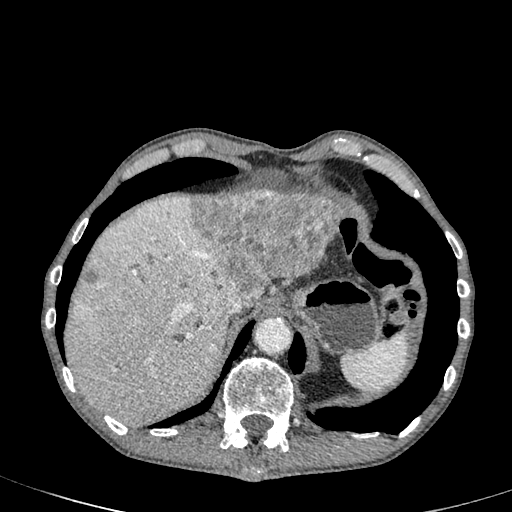
Computed tomography, Image size 512x512
* hepatic lesion: bbox=[83, 269, 97, 283]; bbox=[190, 191, 343, 307]
* liver: bbox=[272, 277, 300, 281]; bbox=[66, 197, 238, 424]